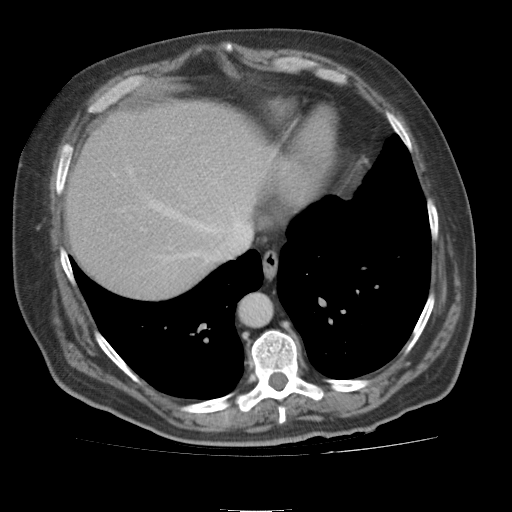

512x512 px. Liver. CT image.
Liver — region(68, 99, 270, 300).